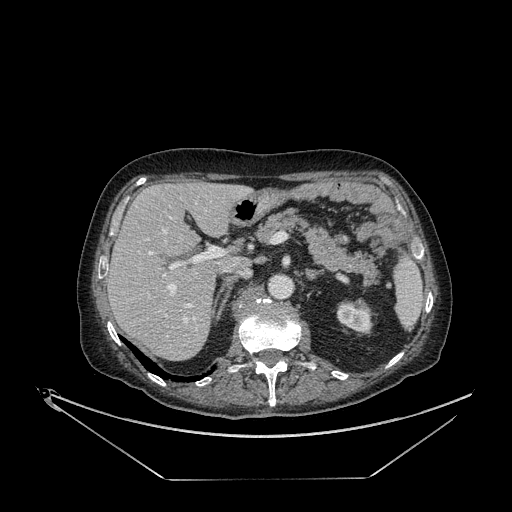 CT scan slice | Image size 512x512 | Abdomen
Segmented structures:
* kidney: (337, 301, 371, 332)
* liver: (108, 182, 252, 360)